Slice 355 of 624, 512x512, Computed tomography

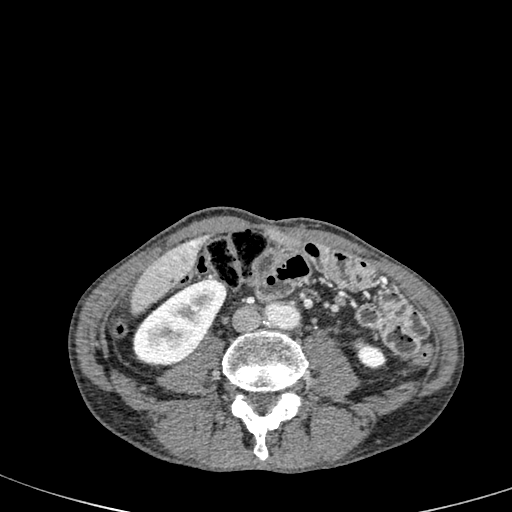
{
  "liver": [
    "left=130, top=235, right=207, bottom=313"
  ],
  "kidney": [
    "left=134, top=280, right=224, bottom=364",
    "left=358, top=344, right=384, bottom=366"
  ]
}